Image size 240x240.
FLAIR MR image.
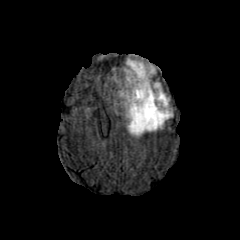
T1-weighted MR.
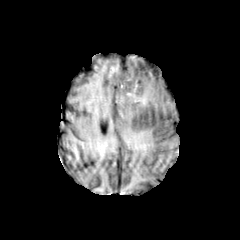
Post-contrast T1-weighted MRI.
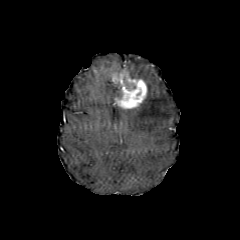
T2-weighted MR image.
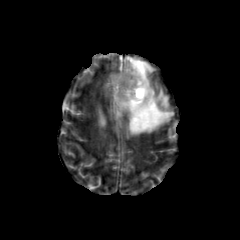
Edema: bounding box x1=124, y1=58, x2=173, y2=135.
Enhancing tumor: bounding box x1=113, y1=69, x2=147, y2=109.